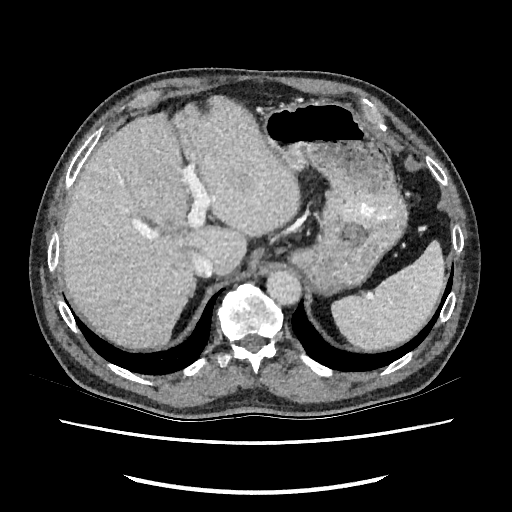

Computed tomography.

Liver — [62, 97, 297, 348].